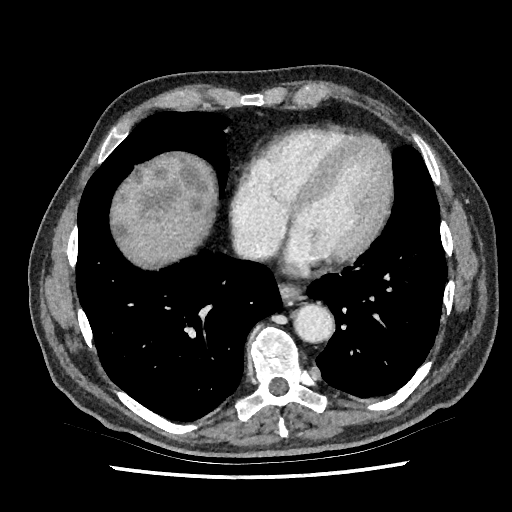 512x512 px | CT

Segmented structures:
• liver: bbox(112, 151, 213, 265)
• hepatic lesion: bbox(138, 183, 180, 221); bbox(114, 224, 127, 238); bbox(147, 260, 164, 265); bbox(117, 191, 128, 203); bbox(179, 158, 208, 212); bbox(149, 160, 168, 177); bbox(131, 166, 142, 183)